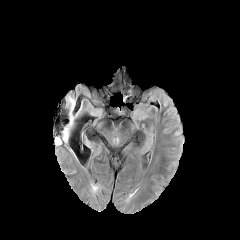
FLAIR magnetic resonance.
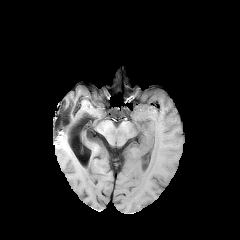
T1-weighted MR image.
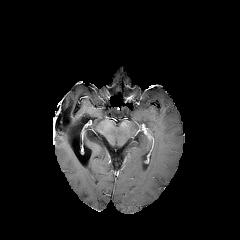
Post-contrast T1-weighted MR image.
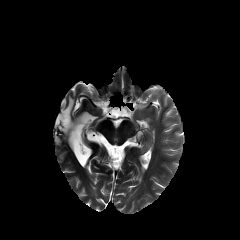
T2-weighted MR image of the same slice.
Segmented structures:
• edema: l=62, t=96, r=77, b=141